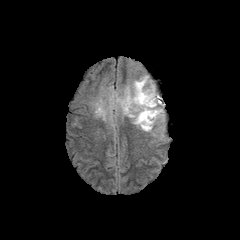
FLAIR MR image.
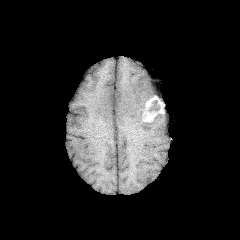
T1-weighted magnetic resonance of the same slice.
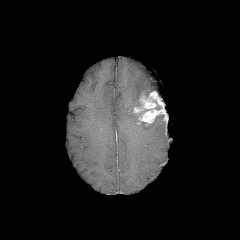
Post-contrast T1-weighted MRI.
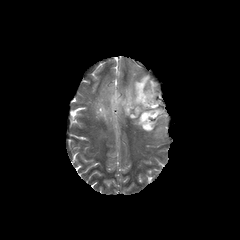
T2-weighted MR image of the same slice.
Head.
edema:
  - (92, 74, 165, 140)
enhancing_tumor:
  - (134, 91, 166, 125)
non-enhancing_tumor_core:
  - (110, 91, 119, 109)
  - (138, 83, 155, 101)